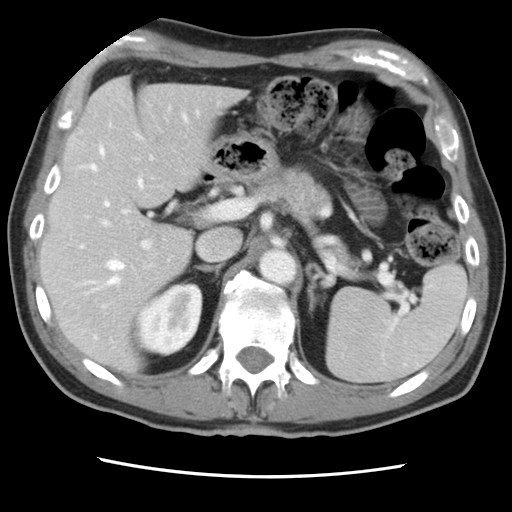

CT image | Abdomen
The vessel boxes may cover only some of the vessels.
The most prominent 15 hepatic vessel regions (of 17) are located at rect(104, 221, 108, 225); rect(138, 178, 142, 186); rect(90, 165, 96, 169); rect(105, 201, 108, 205); rect(184, 114, 186, 119); rect(151, 156, 152, 159); rect(197, 111, 198, 114); rect(123, 210, 128, 212); rect(108, 260, 123, 269); rect(142, 240, 150, 248); rect(100, 148, 104, 153); rect(94, 336, 96, 338); rect(108, 277, 119, 284); rect(103, 305, 105, 307); rect(84, 281, 93, 283).